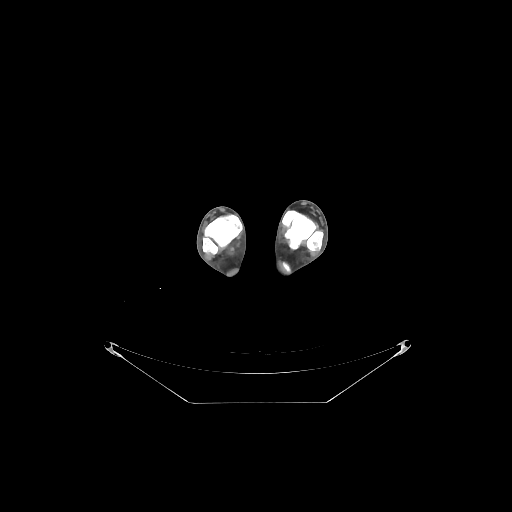

Image size 512x512. CT slice.
bone:
  - left=202, top=215, right=242, bottom=254
  - left=282, top=211, right=322, bottom=250